Abdomen, Slice index 68, CT scan slice
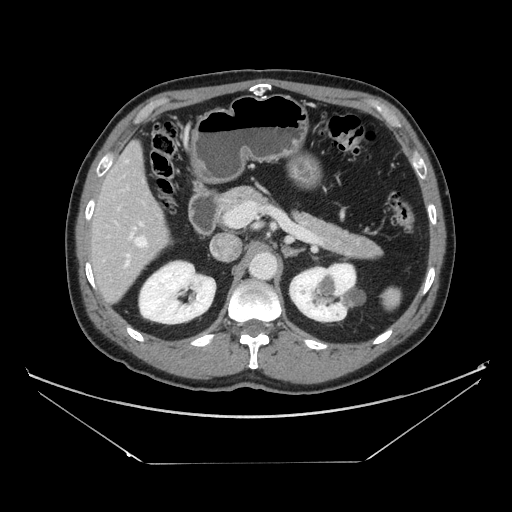 {"pancreas": ["286 210 381 259", "219 186 279 215"]}